MR; Image size 34x48; Medial temporal lobe; Slice index 11

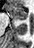
Annotated regions:
• anterior hippocampus: <bbox>9, 6, 27, 20</bbox>